Computed tomography, Image width 360 mm

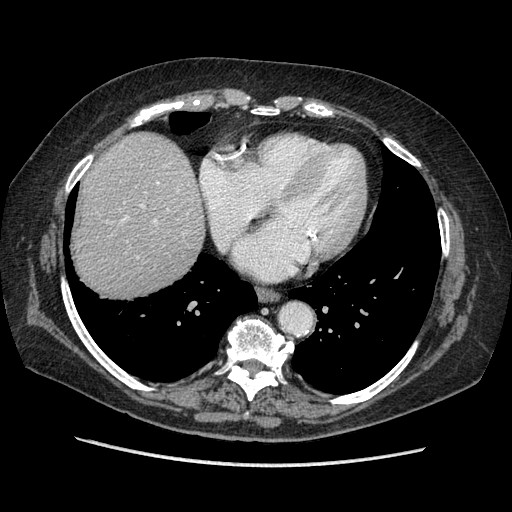 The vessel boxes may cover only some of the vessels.
hepatic_vessel:
  - [x1=141, y1=205, x2=143, y2=206]
  - [x1=154, y1=219, x2=156, y2=222]